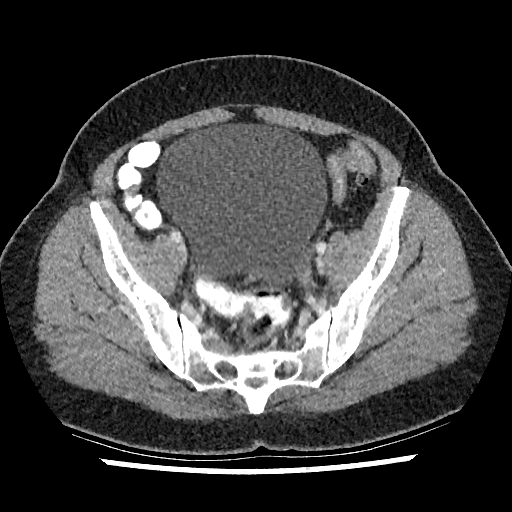
Lower abdomen, CT image
* urinary bladder: (157,121,327,291)